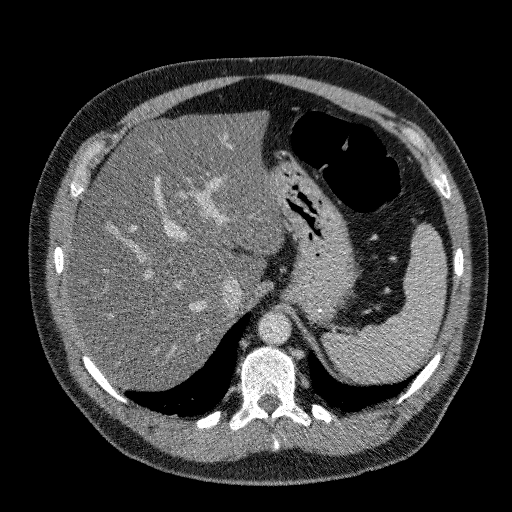

Image size 512x512, CT slice
liver:
  - region(70, 111, 281, 389)